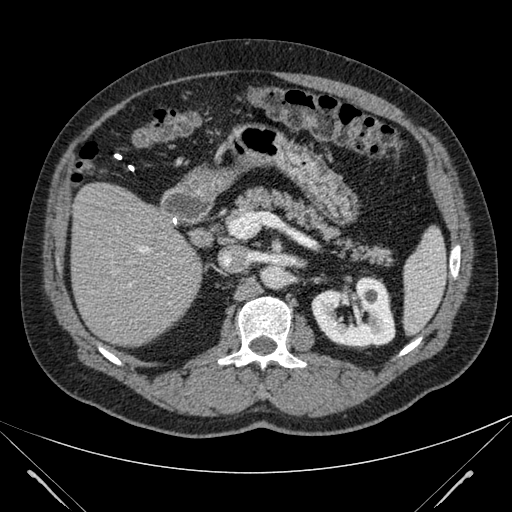
Abdomen. CT image. The kidney appears at x1=312 y1=278 x2=394 y2=345. The liver lies within x1=71 y1=183 x2=201 y2=346.